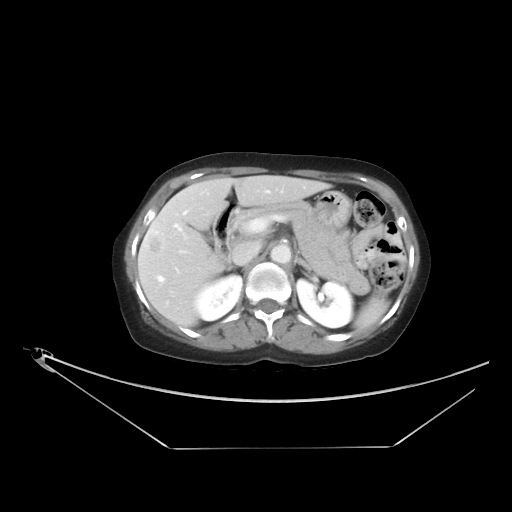

Abdomen; CT image
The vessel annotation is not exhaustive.
Liver tumor: bounding box (left=146, top=233, right=165, bottom=255).